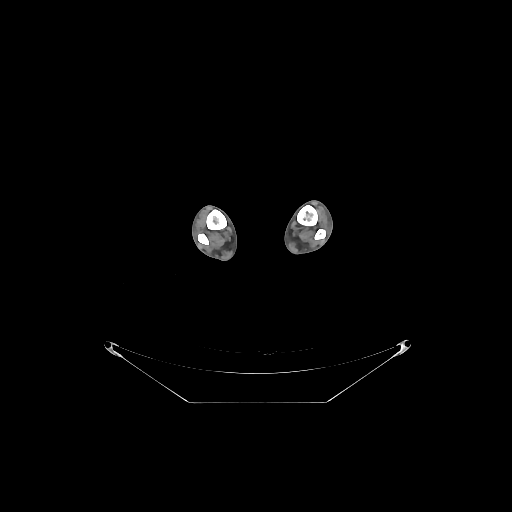

512x512 px, Computed tomography

4 bone regions are bounded by 198 234 208 244, 297 205 317 225, 206 209 226 229, 314 229 325 239.